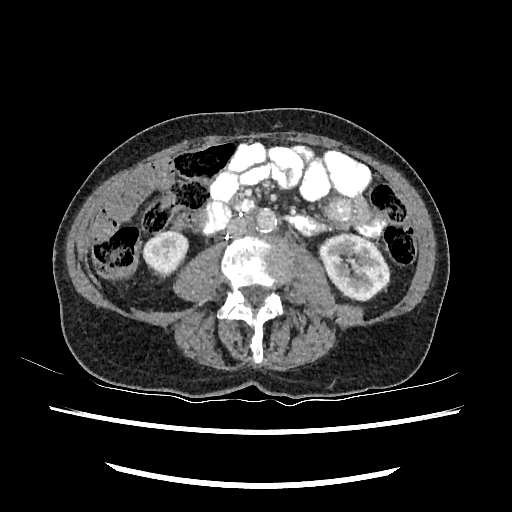 Image size 512x512 | Abdomen | CT image
Kidney: (x1=144, y1=231, x2=187, y2=271), (x1=320, y1=233, x2=388, y2=299).